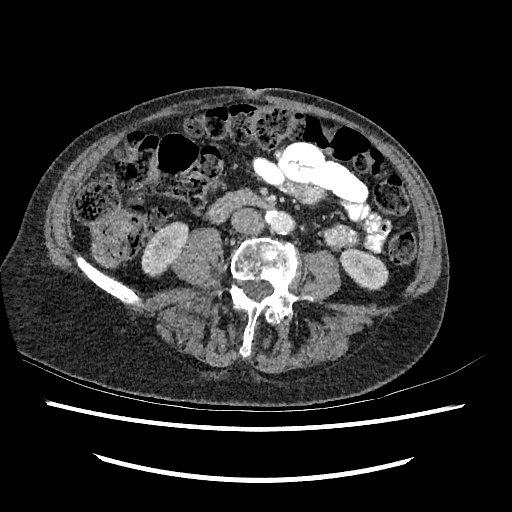

CT scan slice
{"kidney": ["x1=341 y1=249 x2=387 y2=288", "x1=141 y1=224 x2=189 y2=274"]}